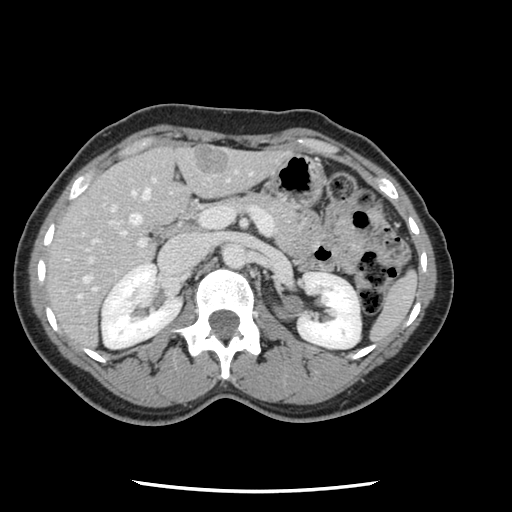
Liver, CT slice
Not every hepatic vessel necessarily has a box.
Hepatic vessel = [x1=109, y1=220, x2=117, y2=224], [x1=138, y1=239, x2=144, y2=245], [x1=89, y1=258, x2=91, y2=260], [x1=78, y1=295, x2=80, y2=297], [x1=142, y1=189, x2=149, y2=198], [x1=110, y1=205, x2=115, y2=210], [x1=152, y1=179, x2=154, y2=181], [x1=93, y1=239, x2=96, y2=241], [x1=132, y1=191, x2=135, y2=195], [x1=92, y1=287, x2=95, y2=289], [x1=130, y1=213, x2=140, y2=223], [x1=83, y1=276, x2=90, y2=281], [x1=120, y1=231, x2=124, y2=234].
Liver tumor = [x1=194, y1=151, x2=229, y2=173].